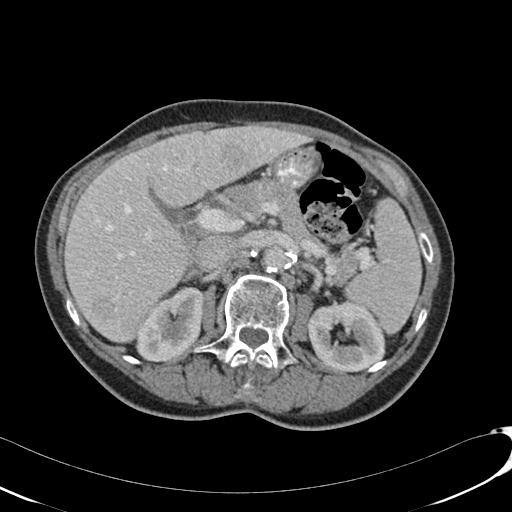 512x512 px. CT scan slice.

kidney:
  - box=[136, 288, 203, 361]
  - box=[308, 302, 384, 371]
liver:
  - box=[66, 127, 314, 340]
liver_lesion:
  - box=[219, 144, 253, 168]
  - box=[156, 174, 165, 185]
  - box=[92, 298, 117, 319]